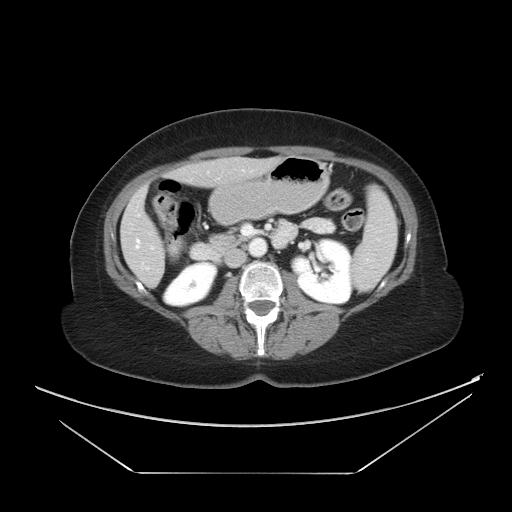 Computed tomography.
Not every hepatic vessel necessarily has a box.
- hepatic vessel: box(151, 246, 153, 249); box(145, 267, 148, 269); box(137, 214, 139, 216); box(136, 239, 139, 248)